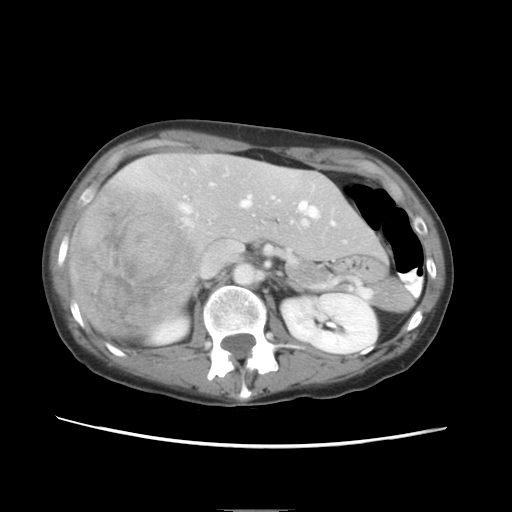

512x512 px; CT scan slice; Abdomen
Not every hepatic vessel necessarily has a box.
<segmentation>
  <liver_tumor>x1=70 y1=183 x2=201 y2=334</liver_tumor>
  <hepatic_vessel>x1=181 y1=204 x2=190 y2=212, x1=331 y1=221 x2=334 y2=224, x1=302 y1=219 x2=307 y2=224, x1=277 y1=199 x2=279 y2=200, x1=241 y1=195 x2=250 y2=206, x1=211 y1=183 x2=212 y2=184, x1=271 y1=196 x2=274 y2=198, x1=299 y1=201 x2=318 y2=216, x1=184 y1=218 x2=190 y2=224</hepatic_vessel>
</segmentation>